Field of view 419 mm wide, 5.00 mm slice spacing. Slice 23 of 45. CT. 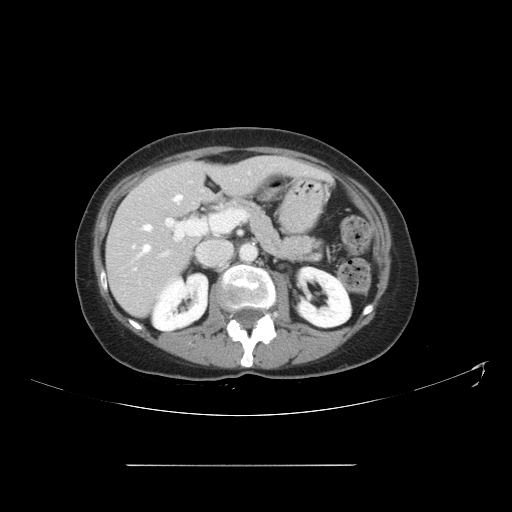

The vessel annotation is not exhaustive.
7 hepatic vessel regions are located at 175, 235, 180, 240; 248, 172, 250, 174; 133, 268, 136, 270; 142, 224, 151, 230; 136, 245, 150, 258; 160, 251, 168, 256; 174, 195, 182, 203.